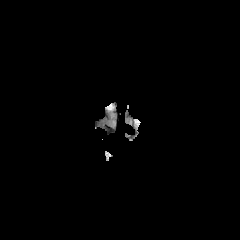
FLAIR MR.
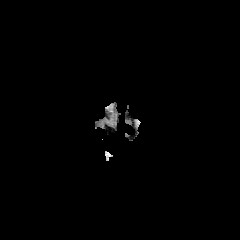
T1-weighted MR image of the same slice.
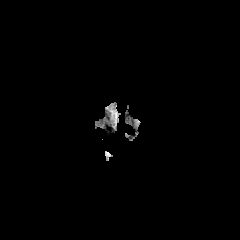
Same slice, post-contrast T1-weighted MRI.
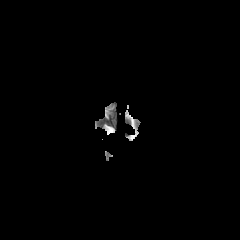
T2-weighted MR.
Brain
The edema appears at (107, 105, 113, 117).